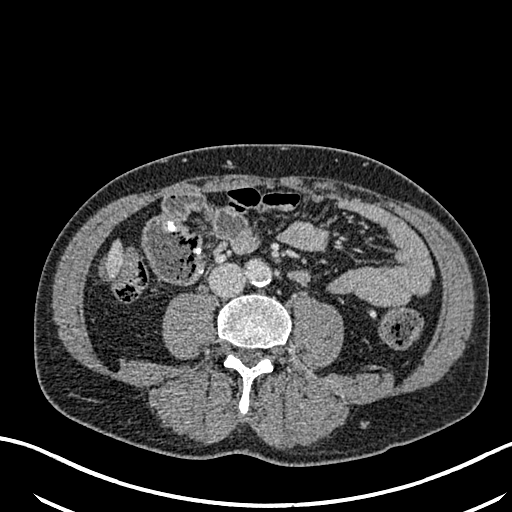
CT slice

<segmentation>
  <liver>(106, 239, 122, 276)</liver>
</segmentation>